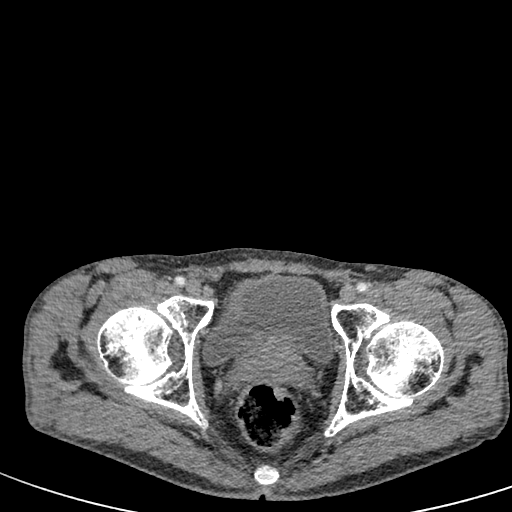
CT slice, Lower abdomen

Urinary bladder = x1=202 y1=273 x2=334 y2=365.